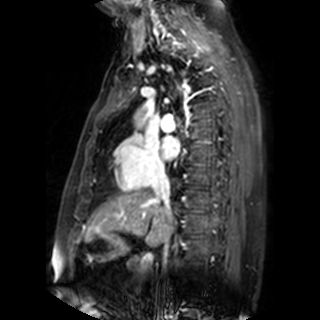
MRI
* left atrium: bbox(161, 136, 178, 158)